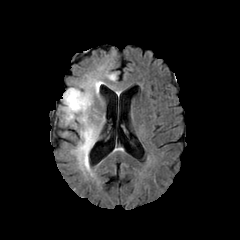
FLAIR magnetic resonance.
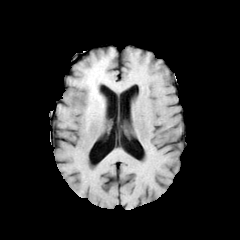
T1-weighted MR image.
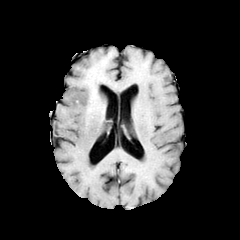
Same slice, post-contrast T1-weighted MR image.
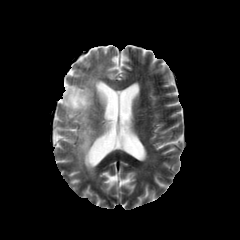
Same slice, T2-weighted MR.
Image size 240x240
Findings:
• edema: region(92, 66, 116, 81); region(61, 77, 99, 177); region(96, 82, 104, 101)
• non-enhancing tumor core: region(86, 77, 101, 94); region(87, 88, 93, 108)